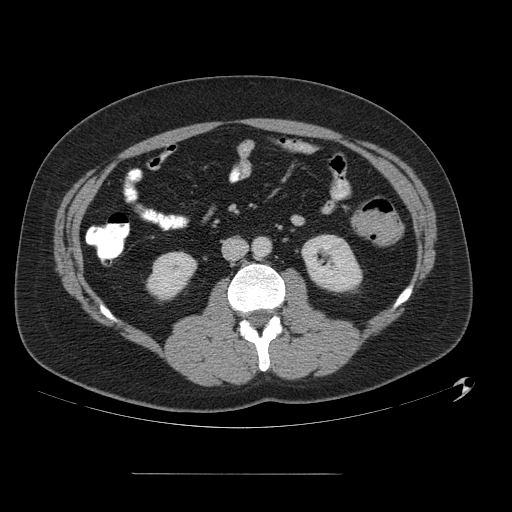

Computed tomography
{"colon_tumor": ["x1=354 y1=210 x2=404 y2=246"]}